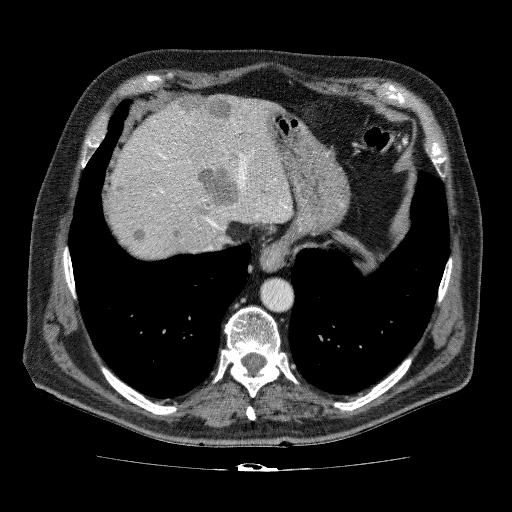

Liver. 512x512 px. Computed tomography. 7 hepatic lesion regions are bounded by box=[252, 182, 273, 198]; box=[192, 162, 239, 216]; box=[113, 183, 126, 196]; box=[176, 94, 232, 120]; box=[239, 129, 246, 140]; box=[130, 220, 148, 243]; box=[167, 227, 183, 241]. The liver is bounded by box=[105, 94, 292, 259].